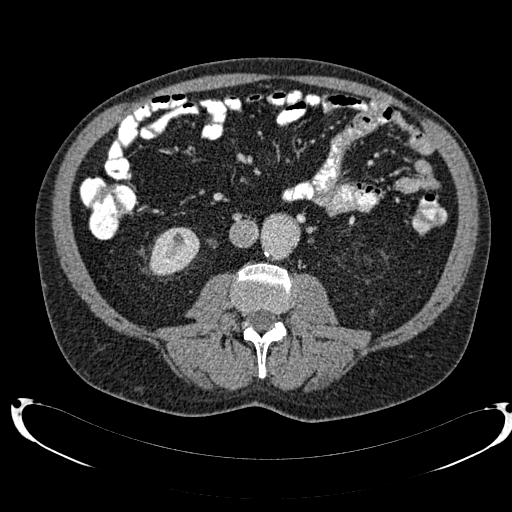
CT, Abdomen

The kidney is bounded by <bbox>149, 228, 199, 275</bbox>.